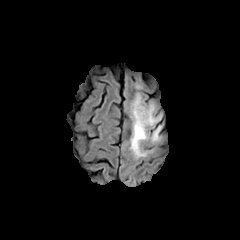
FLAIR MR.
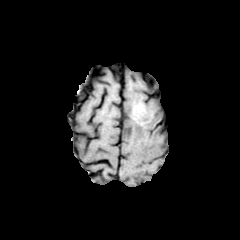
T1-weighted MR.
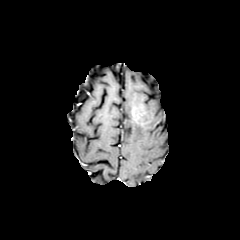
Post-contrast T1-weighted MR.
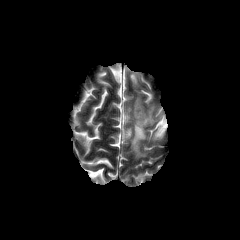
T2-weighted magnetic resonance.
Brain, 240x240 px
Edema = [129,94,162,158].
Enhancing tumor = [133,106,141,121].
Non-enhancing tumor core = [136,108,143,125].